MR | Slice 14 of 41

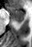
{"posterior_hippocampus": ["region(13, 19, 23, 23)"], "anterior_hippocampus": ["region(7, 7, 24, 18)"]}